Slice index 71
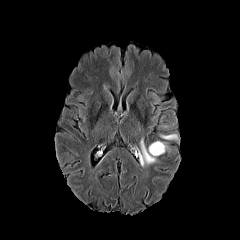
FLAIR MR.
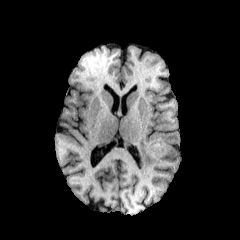
Same slice, T1-weighted magnetic resonance.
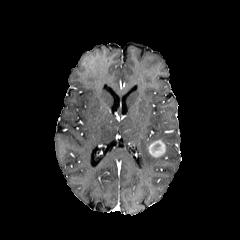
Post-contrast T1-weighted magnetic resonance.
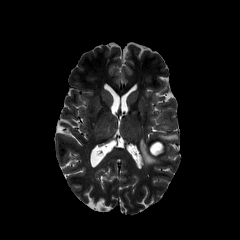
T2-weighted MR image.
Annotated regions:
• non-enhancing tumor core: bbox=[150, 142, 161, 151]
• enhancing tumor: bbox=[148, 139, 167, 157]
• edema: bbox=[139, 136, 160, 165]; bbox=[160, 134, 177, 139]